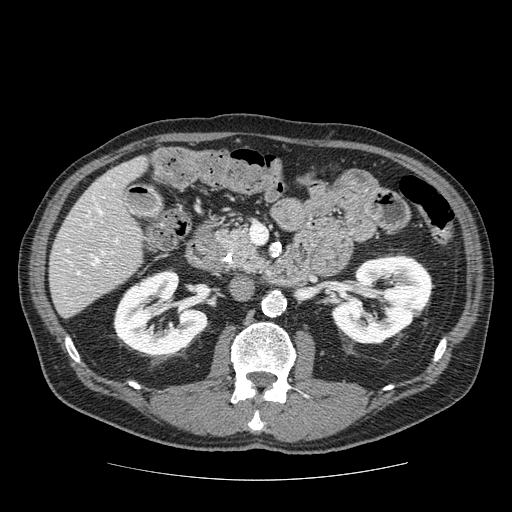

CT slice. 512x512 px.
pancreatic_tumor:
  - region(231, 240, 253, 255)
pancreas:
  - region(216, 226, 267, 274)